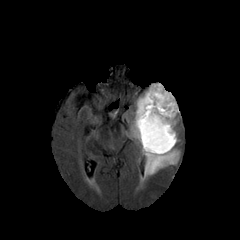
FLAIR MR.
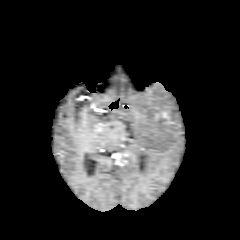
Same slice, T1-weighted MR image.
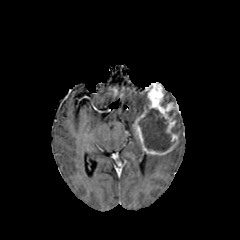
Post-contrast T1-weighted MRI.
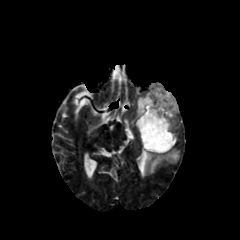
T2-weighted MR image.
Findings:
• enhancing tumor: [x1=131, y1=83, x2=179, y2=155]
• non-enhancing tumor core: [x1=139, y1=109, x2=175, y2=151]
• edema: [x1=130, y1=92, x2=145, y2=128], [x1=142, y1=148, x2=180, y2=179]